Field of view 403x403 mm, Liver, CT slice
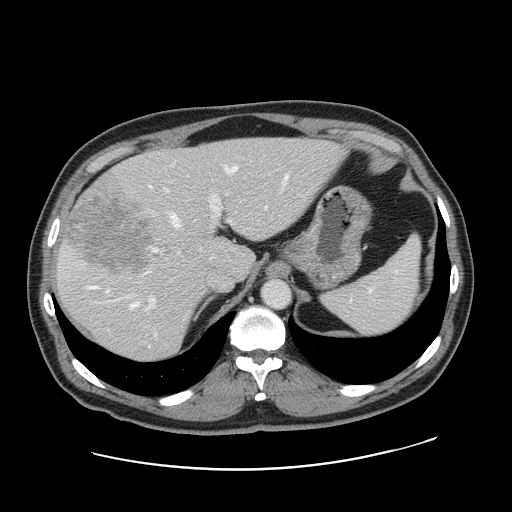
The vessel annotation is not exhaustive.
liver_tumor:
  - (left=66, top=192, right=151, bottom=272)
hepatic_vessel:
  - (left=154, top=331, right=156, bottom=335)
  - (left=169, top=213, right=179, bottom=225)
  - (left=164, top=187, right=168, bottom=191)
  - (left=149, top=185, right=152, bottom=186)
  - (left=150, top=246, right=162, bottom=252)
  - (left=265, top=206, right=266, bottom=207)
  - (left=227, top=218, right=234, bottom=227)
  - (left=172, top=162, right=174, bottom=164)
  - (left=144, top=296, right=154, bottom=310)
  - (left=281, top=174, right=288, bottom=187)
  - (left=224, top=166, right=236, bottom=172)
  - (left=210, top=194, right=222, bottom=224)